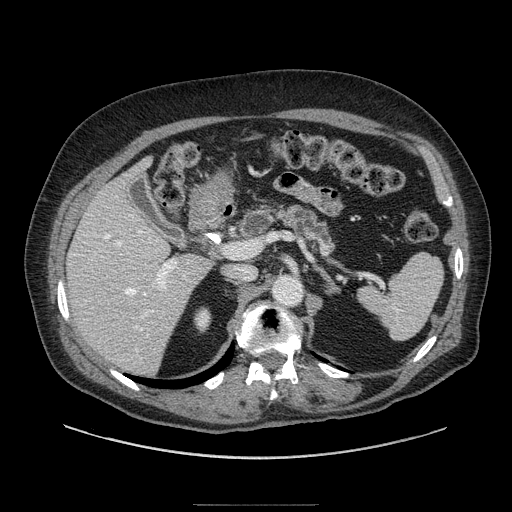

512x512. CT image. {"pancreas": ["<box>238,205,336,252</box>"]}